Computed tomography | Slice 463 of 466 | Field of view 344x344 mm

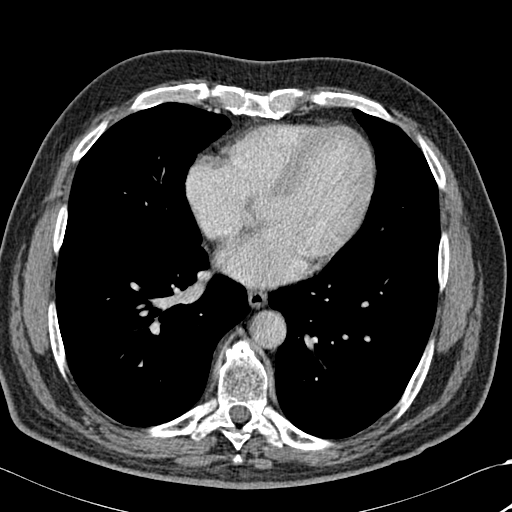

8 bone regions are located at (x1=47, y1=306, x2=64, y2=371), (x1=73, y1=120, x2=107, y2=160), (x1=417, y1=136, x2=445, y2=187), (x1=132, y1=83, x2=389, y2=119), (x1=438, y1=233, x2=451, y2=287), (x1=52, y1=205, x2=67, y2=251), (x1=398, y1=341, x2=434, y2=415), (x1=145, y1=341, x2=332, y2=450). 2 lung regions are bounded by (x1=55, y1=102, x2=249, y2=426), (x1=268, y1=109, x2=440, y2=438).